FLAIR MRI.
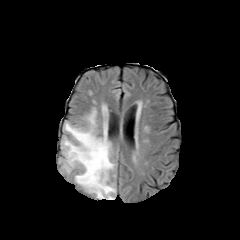
T1-weighted MR.
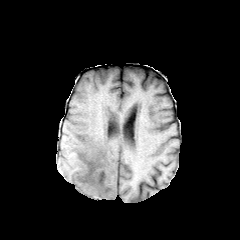
Post-contrast T1-weighted MR image.
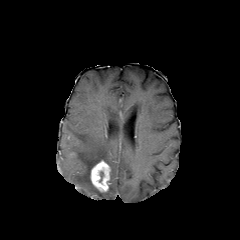
T2-weighted MRI.
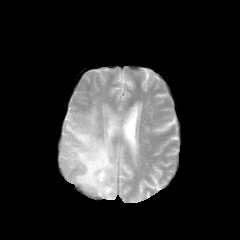
{
  "enhancing_tumor": [
    {"x1": 90, "y1": 160, "x2": 110, "y2": 192}
  ],
  "edema": [
    {"x1": 62, "y1": 108, "x2": 116, "y2": 199}
  ]
}